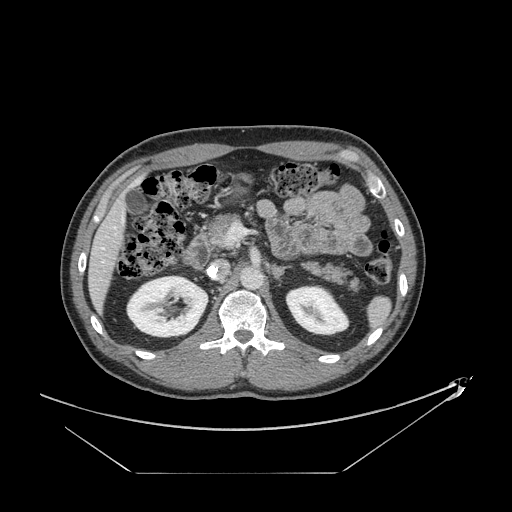

CT
2 pancreas regions are located at rect(207, 214, 240, 252); rect(302, 262, 358, 292).